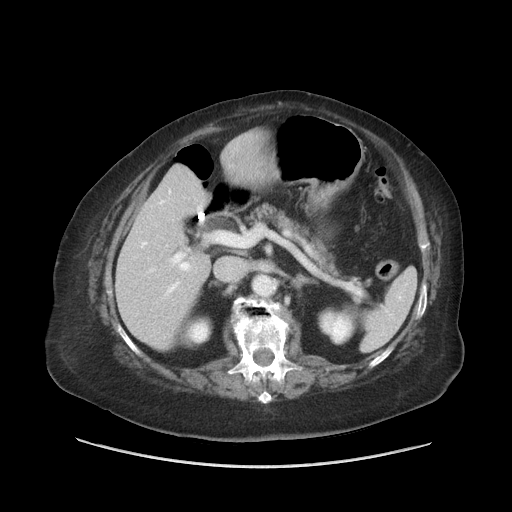
Liver. CT image.

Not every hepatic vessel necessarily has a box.
<segmentation>
  <hepatic_vessel>box=[181, 264, 187, 268]; box=[177, 255, 179, 259]</hepatic_vessel>
</segmentation>